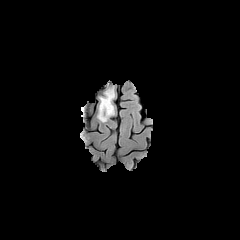
FLAIR MR.
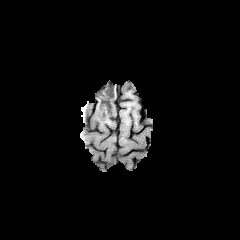
Same slice, T1-weighted MR image.
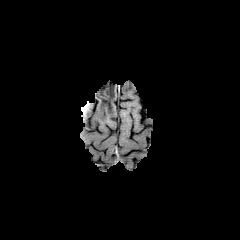
Same slice, post-contrast T1-weighted MRI.
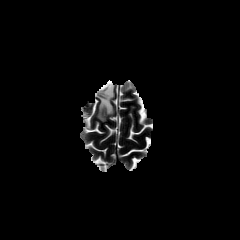
T2-weighted magnetic resonance.
Brain
edema:
  - bbox=[82, 103, 90, 112]
  - bbox=[96, 108, 107, 123]
non-enhancing_tumor_core:
  - bbox=[98, 86, 113, 117]